240x240 px
FLAIR MRI.
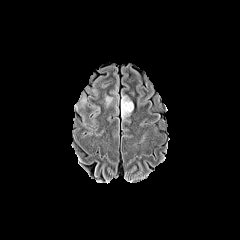
T1-weighted MR image.
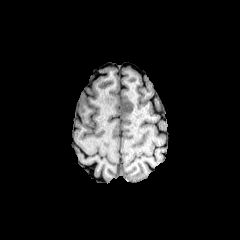
Post-contrast T1-weighted MR image.
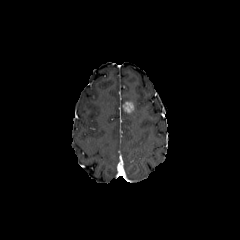
T2-weighted MR image.
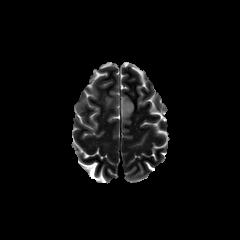
<segmentation>
  <edema>bbox(121, 95, 131, 118)</edema>
  <enhancing_tumor>bbox(123, 101, 134, 112)</enhancing_tumor>
</segmentation>